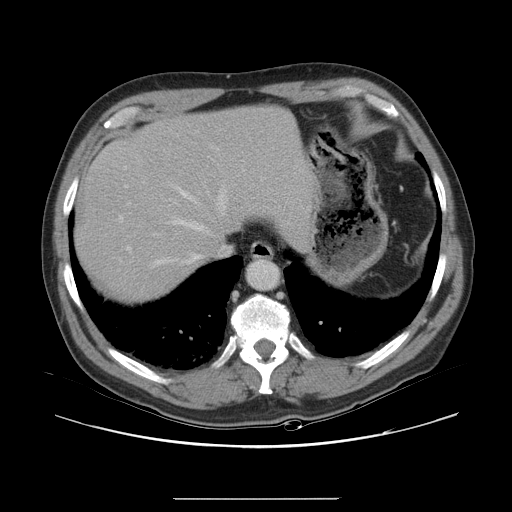
512x512; Liver; CT
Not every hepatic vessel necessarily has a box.
Hepatic vessel at 242,169,243,170; 118,216,123,221; 176,187,195,202; 151,258,177,267; 127,246,131,252; 125,185,127,187; 185,255,201,264; 218,191,226,215; 167,219,208,233; 210,145,217,150; 127,202,129,204; 124,167,125,169.